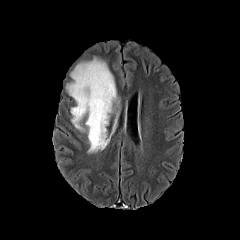
FLAIR MRI.
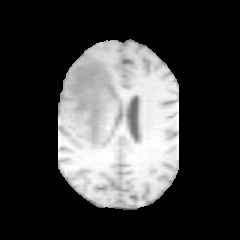
T1-weighted MR.
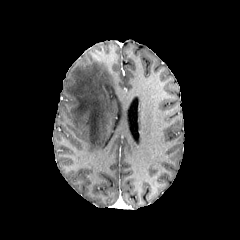
Post-contrast T1-weighted MRI.
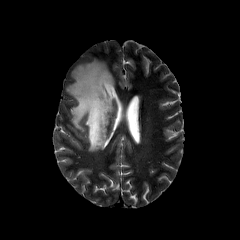
Same slice, T2-weighted magnetic resonance.
240x240 px. Head.
Edema = {"x1": 66, "y1": 60, "x2": 116, "y2": 153}.